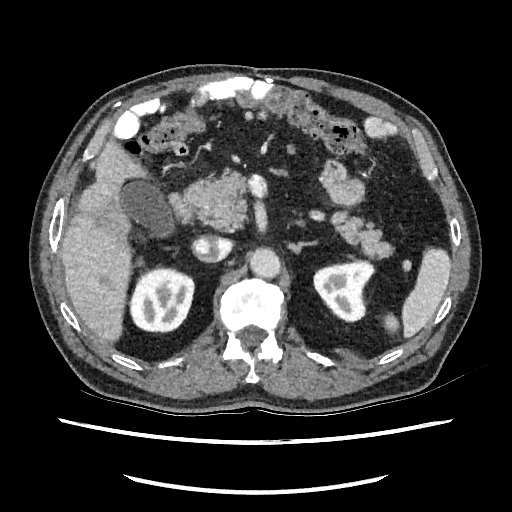
Liver; CT image
2 kidney regions are bounded by (129, 268, 194, 332), (314, 260, 374, 321). 2 liver lesion regions are located at (98, 276, 109, 286), (93, 200, 128, 238). The liver appears at (62, 144, 145, 341).